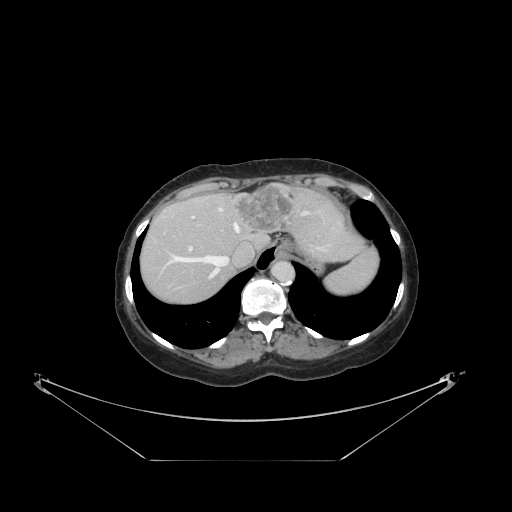 CT image. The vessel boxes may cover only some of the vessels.
Hepatic vessel: bounding box x1=218 y1=208 x2=222 y2=211, x1=189 y1=246 x2=192 y2=250, x1=168 y1=255 x2=230 y2=277, x1=233 y1=244 x2=253 y2=263, x1=233 y1=222 x2=239 y2=232, x1=304 y1=213 x2=307 y2=213, x1=192 y1=216 x2=194 y2=218.
Liver tumor: bounding box x1=233 y1=184 x2=294 y2=233.